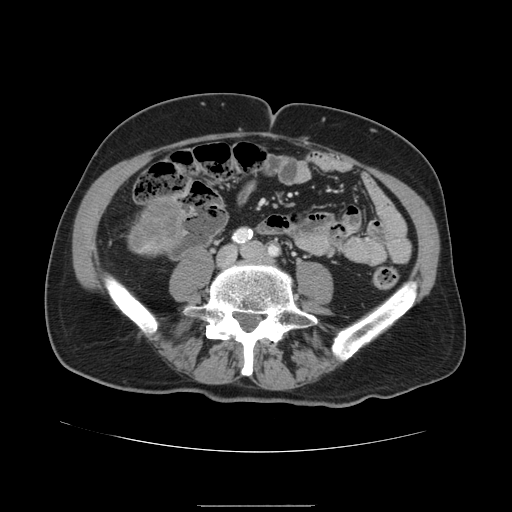
CT image

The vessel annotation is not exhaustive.
• liver tumor: left=129, top=199, right=180, bottom=248